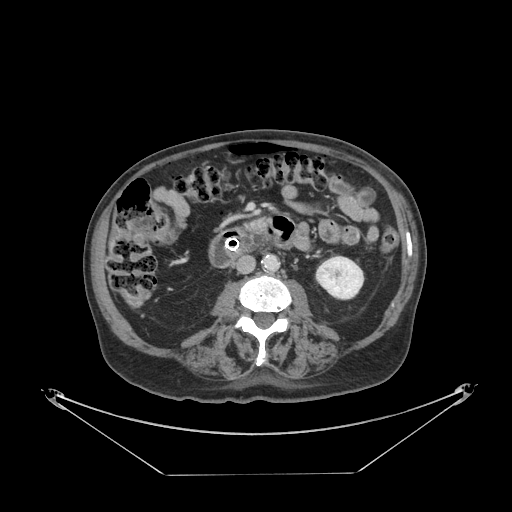
CT

The pancreas lies within box=[252, 220, 266, 227].